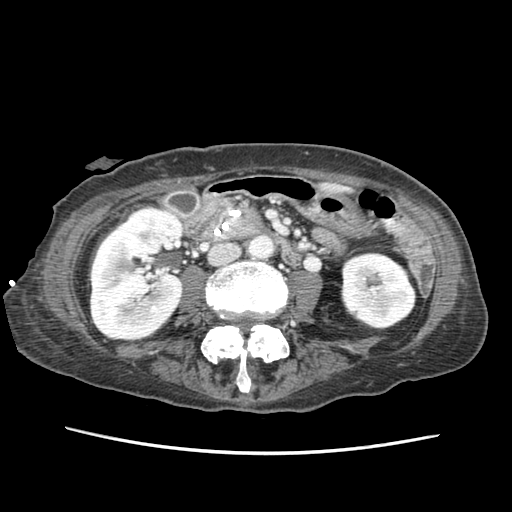

Abdomen; CT slice
pancreas:
  - 233,209,262,236
pancreatic_tumor:
  - 238,209,262,229